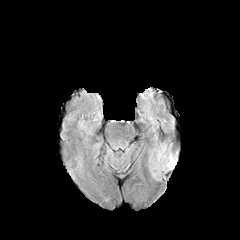
FLAIR MR image.
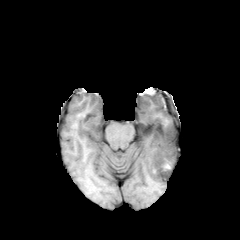
T1-weighted MR.
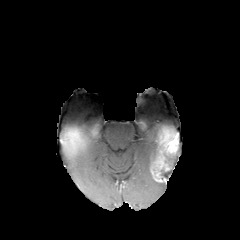
Post-contrast T1-weighted MR.
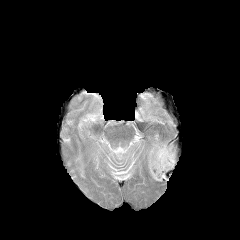
Same slice, T2-weighted MR.
240x240 px
Annotated regions:
• non-enhancing tumor core: box(150, 141, 181, 184)
• enhancing tumor: box(168, 140, 178, 152)
• edema: box(149, 143, 162, 168)